Image size 512x512, Abdomen, Slice index 430, CT, Image width 369 mm

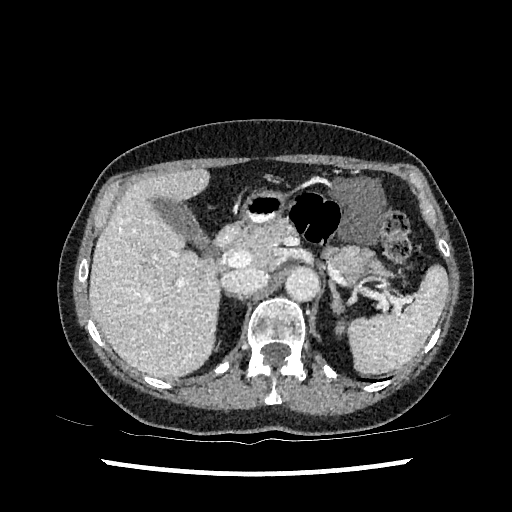
The liver appears at box=[90, 168, 219, 377]. The liver lesion appears at box=[142, 254, 150, 267].